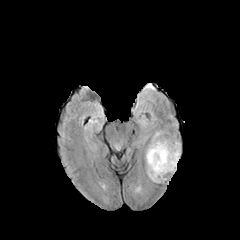
FLAIR magnetic resonance.
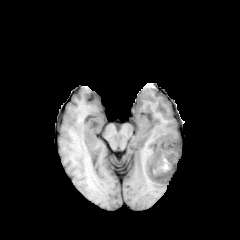
T1-weighted MR.
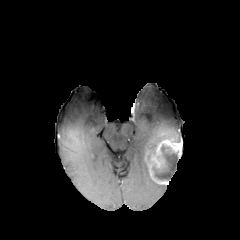
Post-contrast T1-weighted MR image.
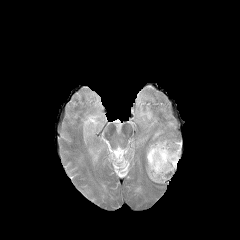
Same slice, T2-weighted magnetic resonance.
Image size 240x240. Brain.
- non-enhancing tumor core: bbox(146, 144, 179, 185)
- enhancing tumor: bbox(157, 140, 182, 157)
- edema: bbox(139, 128, 167, 159)